CT slice. Image width 438 mm.

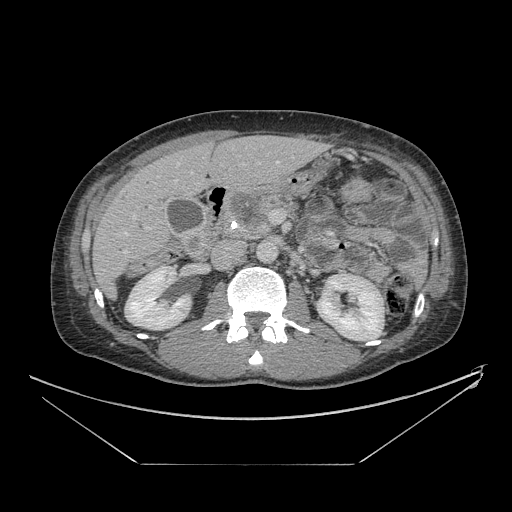 pancreas:
  - box=[218, 189, 293, 239]
pancreatic_tumor:
  - box=[228, 192, 264, 232]